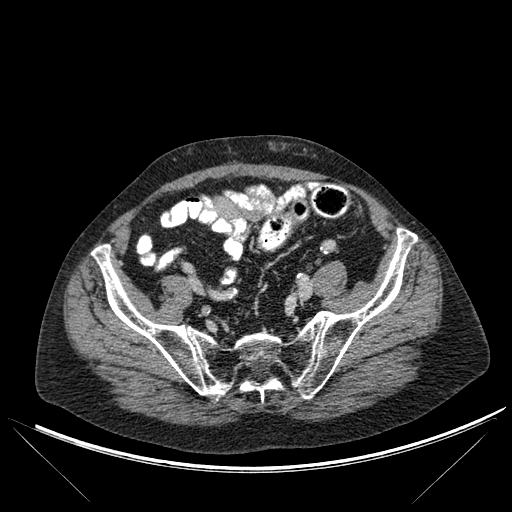

CT slice

2 bone regions are bounded by x1=91, y1=228, x2=417, y2=399; x1=240, y1=378, x2=281, y2=400.